CT image | Slice 626 of 677
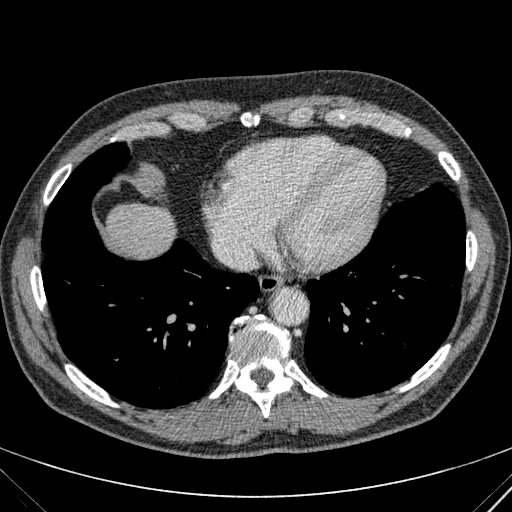

liver: 106,205,173,257